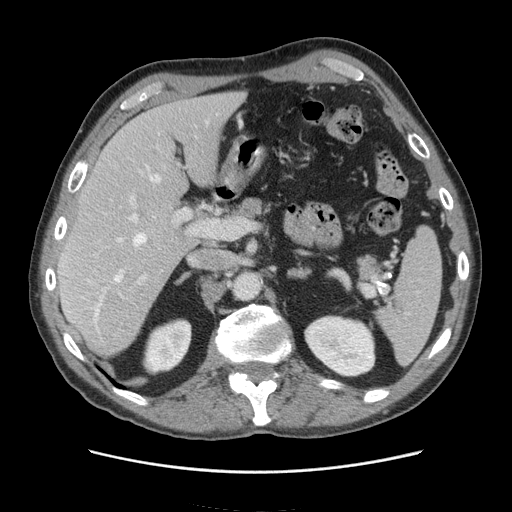

Computed tomography

The spleen appears at box(373, 227, 441, 363).